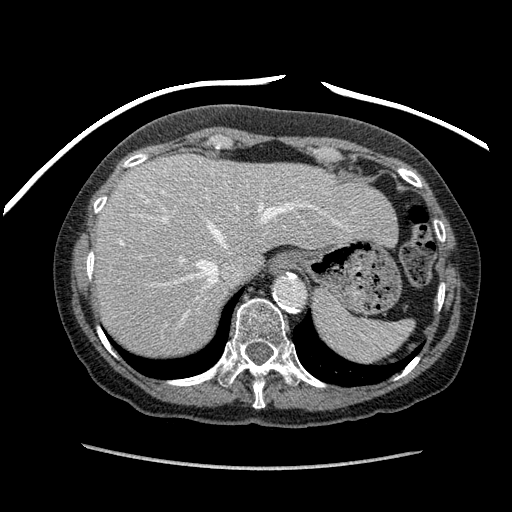

512x512; CT image
{
  "liver": [
    "region(93, 154, 396, 356)"
  ]
}